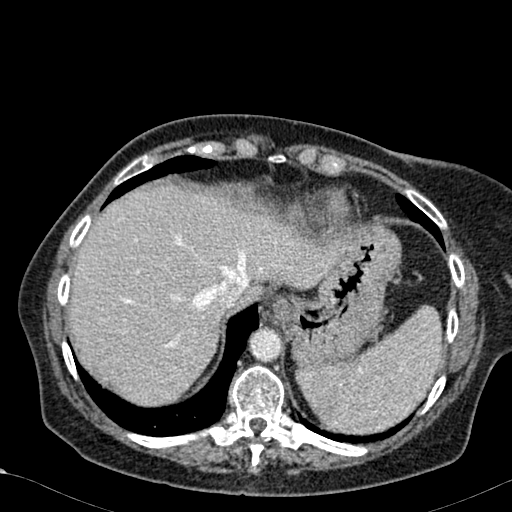

CT scan slice; Liver
liver:
  - [250,285,260,295]
  - [70,187,337,404]